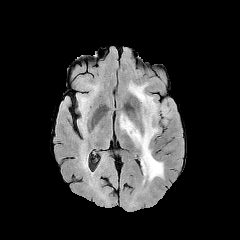
FLAIR MR image.
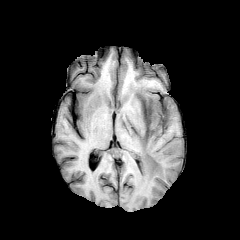
T1-weighted MR.
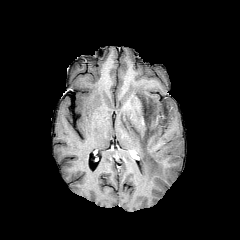
Post-contrast T1-weighted MR of the same slice.
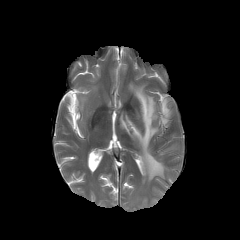
T2-weighted MRI.
The non-enhancing tumor core is at (left=142, top=104, right=153, bottom=132). The edema lies within (left=119, top=83, right=169, bottom=183).